Slice 80/155 | Brain
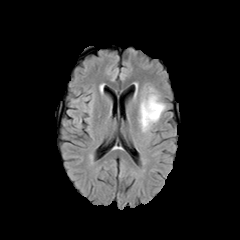
FLAIR MR.
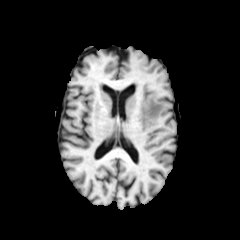
T1-weighted MR.
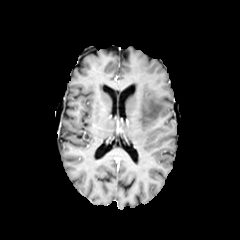
Same slice, post-contrast T1-weighted magnetic resonance.
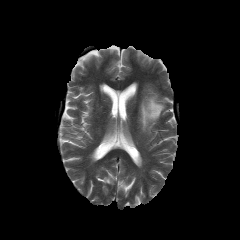
T2-weighted magnetic resonance of the same slice.
The edema appears at 140 95 164 131.